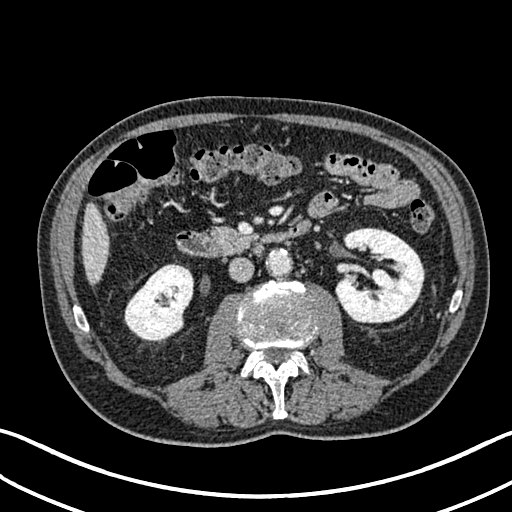
Abdomen | CT slice
<segmentation>
  <kidney>336, 229, 423, 322; 125, 265, 192, 339</kidney>
  <liver>83, 204, 109, 283</liver>
</segmentation>